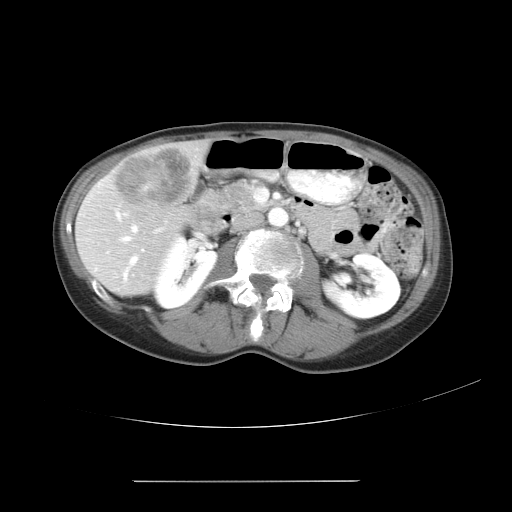
Image size 512x512. Computed tomography. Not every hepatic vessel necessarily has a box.
8 hepatic vessel regions are located at 122 236 129 240, 154 228 159 231, 131 225 136 231, 116 212 126 219, 129 256 136 264, 141 248 142 250, 93 268 96 270, 122 269 127 279. The liver tumor is bounded by 114 146 193 209.